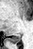
MRI slice.

Posterior hippocampus: left=7, top=34, right=20, bottom=43.